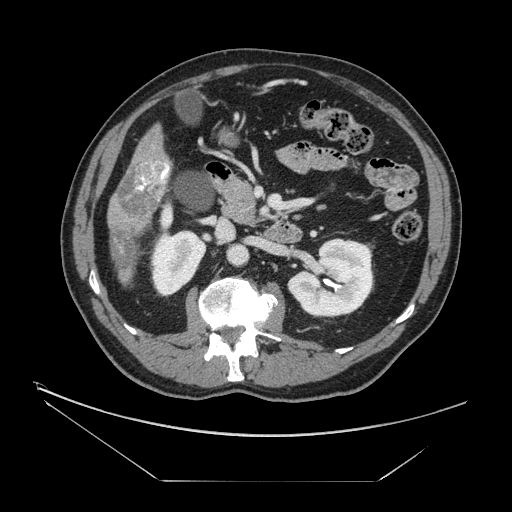

Abdomen, CT, 512x512
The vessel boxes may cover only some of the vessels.
2 liver tumor regions are located at (110, 230, 136, 271), (117, 162, 170, 217).